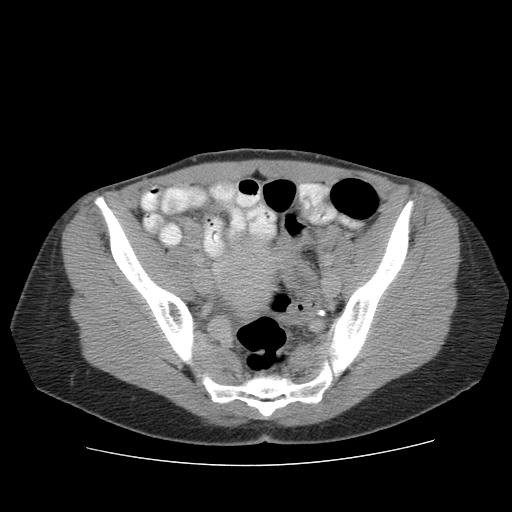
Computed tomography.
<segmentation>
  <colon_tumor>rect(277, 231, 317, 288)</colon_tumor>
</segmentation>